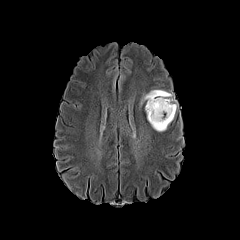
FLAIR MR image.
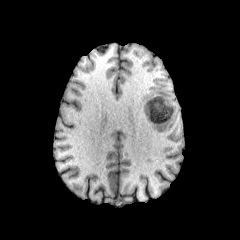
T1-weighted MRI of the same slice.
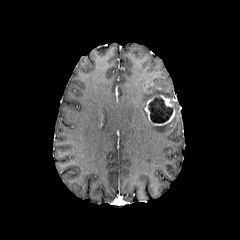
Post-contrast T1-weighted magnetic resonance.
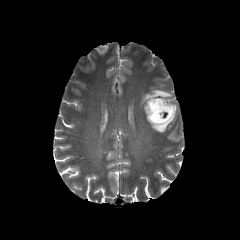
Same slice, T2-weighted MRI.
Head; 240x240 px
The enhancing tumor appears at bbox=[144, 95, 175, 126]. 2 edema regions are located at bbox=[150, 122, 169, 131]; bbox=[140, 90, 174, 107]. The non-enhancing tumor core appears at bbox=[148, 97, 173, 123].